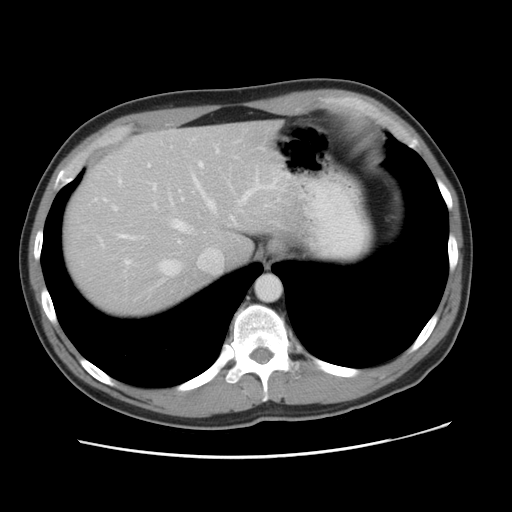 CT slice, 512x512 px
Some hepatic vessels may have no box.
The most prominent 15 hepatic vessel regions (of 22) are bounded by (192, 173, 214, 209), (237, 173, 278, 202), (112, 205, 117, 210), (102, 197, 106, 201), (158, 259, 178, 275), (198, 258, 201, 266), (119, 177, 121, 182), (230, 216, 234, 221), (153, 183, 155, 188), (116, 233, 140, 239), (124, 259, 131, 265), (170, 219, 192, 233), (99, 238, 103, 245), (199, 161, 202, 165), (206, 248, 214, 251).